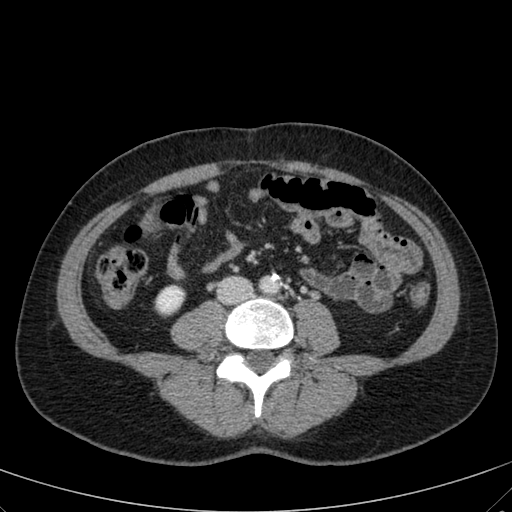
CT image. Abdomen.

Kidney = [157, 286, 183, 312].